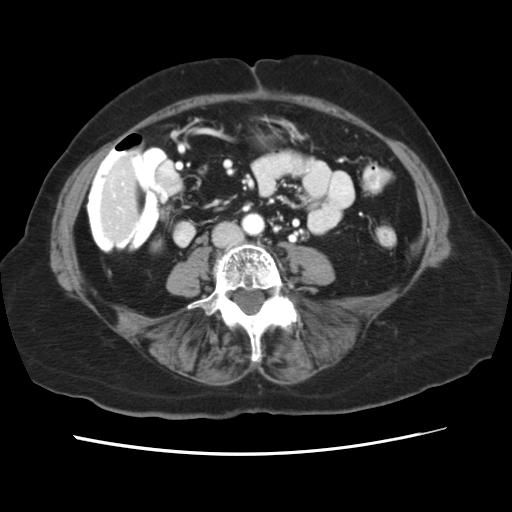 Image size 512x512. CT scan slice. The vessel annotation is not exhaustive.
2 hepatic vessel regions appear at rect(118, 208, 121, 209); rect(113, 195, 115, 197).